Computed tomography. Image size 512x512. Field of view 394 mm wide, 5.00 mm slice spacing. 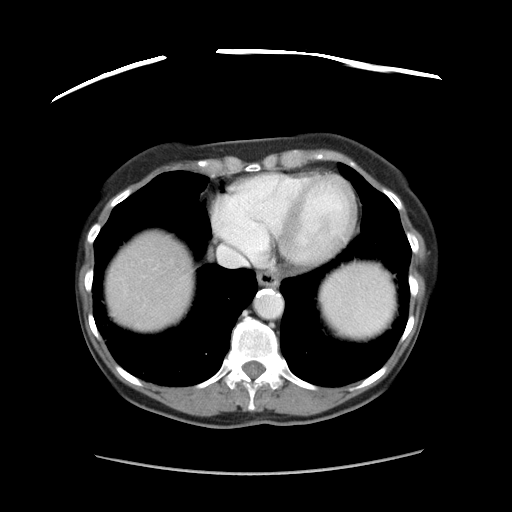

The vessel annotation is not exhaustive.
The hepatic vessel is located at <bbox>218, 240, 243, 265</bbox>.